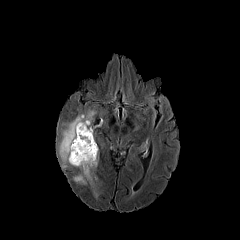
FLAIR MR image.
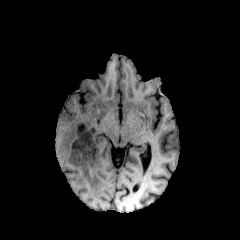
T1-weighted MR image.
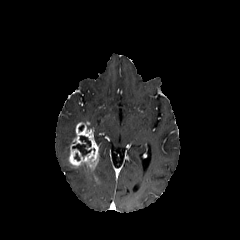
Post-contrast T1-weighted MR.
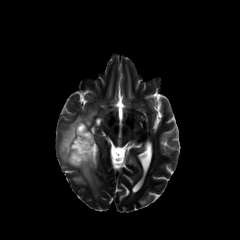
Same slice, T2-weighted MRI.
Non-enhancing tumor core at bbox=[72, 135, 91, 156].
Enhancing tumor at bbox=[68, 121, 99, 177].
Edema at bbox=[57, 106, 101, 187].